Field of view 240x240 mm. Slice 99/155.
FLAIR MRI.
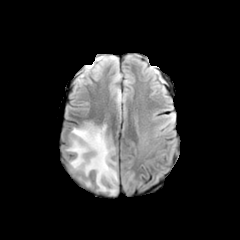
T1-weighted MRI.
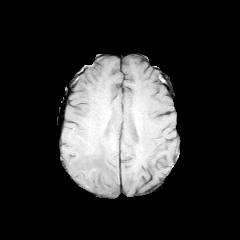
Post-contrast T1-weighted magnetic resonance.
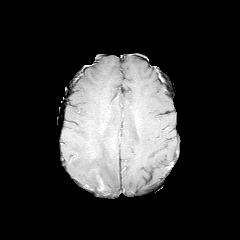
T2-weighted magnetic resonance.
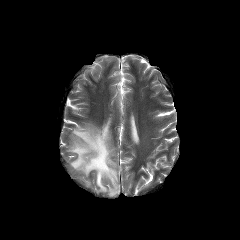
Annotated regions:
* edema: [x1=67, y1=123, x2=118, y2=194]